CT image; Slice 552/671 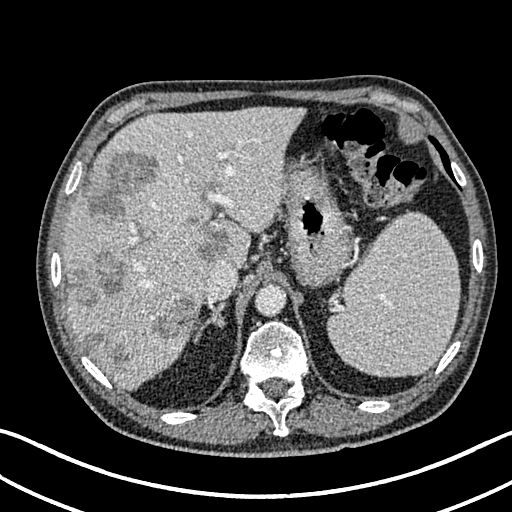 {
  "liver": [
    "box=[64, 107, 302, 388]"
  ],
  "hepatic_lesion": [
    "box=[152, 298, 195, 342]",
    "box=[70, 249, 129, 305]",
    "box=[190, 217, 199, 224]",
    "box=[197, 225, 231, 260]",
    "box=[82, 333, 128, 370]",
    "box=[87, 152, 159, 225]"
  ]
}